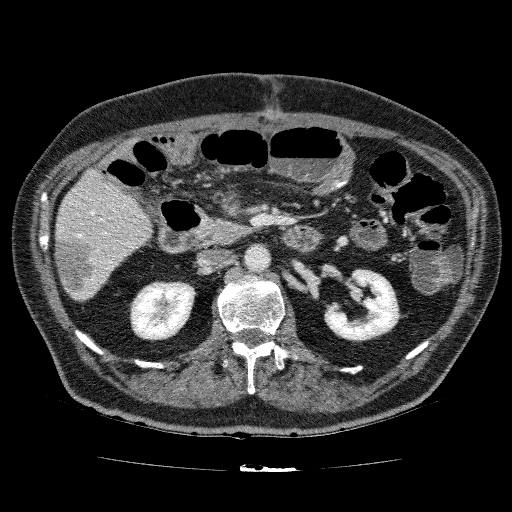 CT.
2 kidney regions appear at 130:282:194:339, 325:269:399:340. The liver is bounded by 55:167:153:301. The hepatic lesion is bounded by 55:234:95:293.